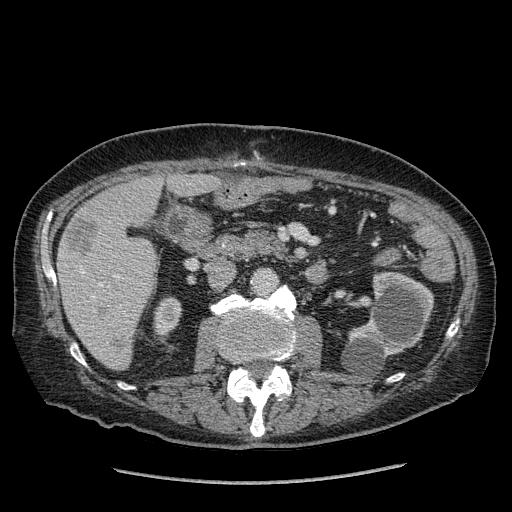
CT slice
3 liver lesion regions are bounded by left=98, top=308, right=106, bottom=316; left=67, top=218, right=96, bottom=253; left=112, top=335, right=125, bottom=350. 3 kidney regions are bounded by left=373, top=272, right=433, bottom=322; left=155, top=298, right=180, bottom=334; left=349, top=318, right=423, bottom=356. 2 liver regions are located at left=58, top=175, right=162, bottom=370; left=168, top=174, right=220, bottom=196.